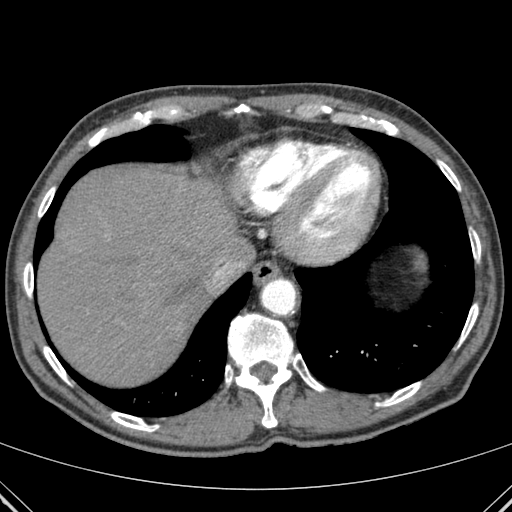

CT; Liver
Bone at (x1=378, y1=120, x2=398, y2=135), (x1=225, y1=314, x2=325, y2=427), (x1=459, y1=304, x2=478, y2=343), (x1=110, y1=412, x2=158, y2=431), (x1=38, y1=187, x2=54, y2=217), (x1=377, y1=382, x2=420, y2=406), (x1=43, y1=346, x2=68, y2=382), (x1=235, y1=104, x2=249, y2=112), (x1=470, y1=231, x2=480, y2=259), (x1=438, y1=160, x2=460, y2=190), (x1=88, y1=129, x2=105, y2=146), (x1=23, y1=263, x2=33, y2=297).
Liver at (x1=38, y1=164, x2=242, y2=387).
Lung at (x1=36, y1=125, x2=190, y2=265), (x1=40, y1=272, x2=251, y2=416), (x1=295, y1=128, x2=473, y2=392).